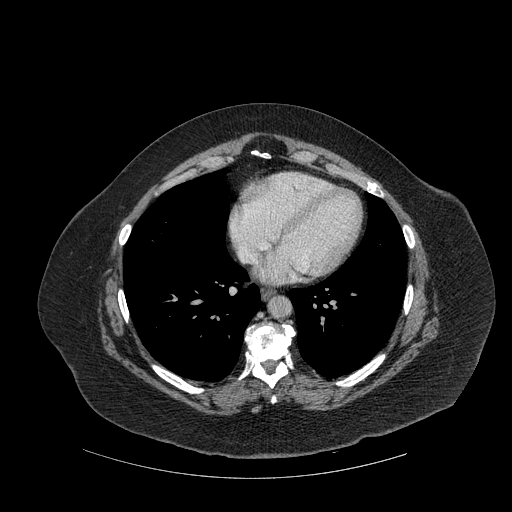

CT scan slice
{"bone": ["[x1=336, y1=355, x2=384, y2=386]", "[x1=403, y1=225, x2=414, y2=247]", "[x1=119, y1=225, x2=130, y2=244]", "[x1=239, y1=324, x2=295, y2=387]", "[x1=252, y1=151, x2=269, y2=157]", "[x1=118, y1=290, x2=128, y2=321]", "[x1=153, y1=365, x2=203, y2=393]", "[x1=404, y1=285, x2=412, y2=313]"], "lung": ["[x1=289, y1=193, x2=405, y2=377]", "[x1=123, y1=170, x2=260, y2=381]"]}